CT
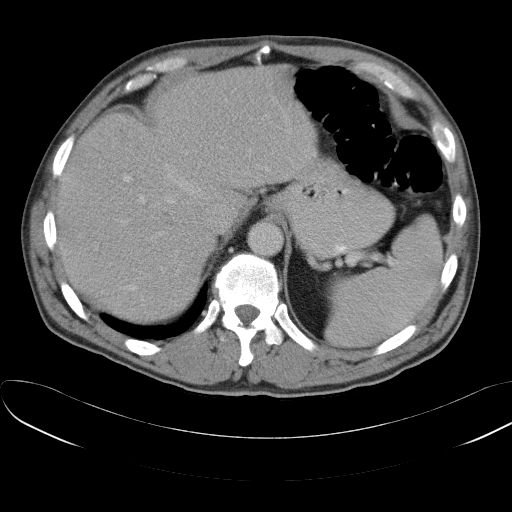

The spleen lies within bbox(326, 217, 442, 346).